Brain
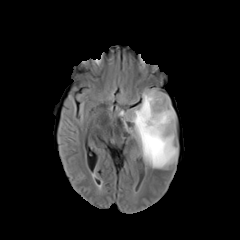
FLAIR MR.
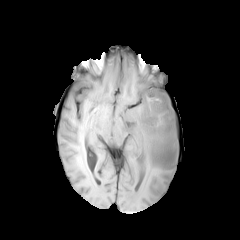
T1-weighted MR image.
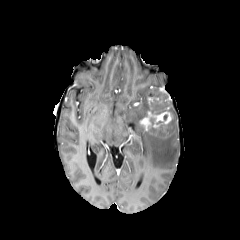
Post-contrast T1-weighted magnetic resonance of the same slice.
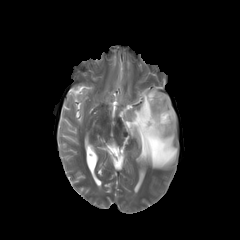
Same slice, T2-weighted magnetic resonance.
Enhancing tumor: box(140, 111, 171, 130).
Non-enhancing tumor core: box(138, 88, 174, 131).
Edema: box(116, 87, 178, 170).